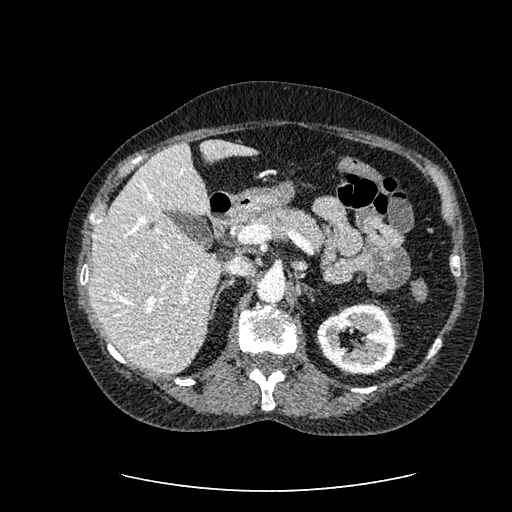
Liver, Computed tomography
Liver — left=200, top=141, right=257, bottom=163; left=91, top=143, right=219, bottom=374.
Kidney — left=318, top=305, right=395, bottom=373.